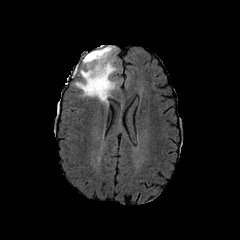
FLAIR MRI.
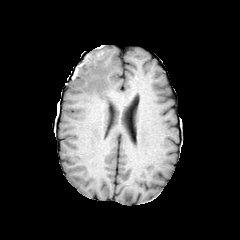
T1-weighted magnetic resonance.
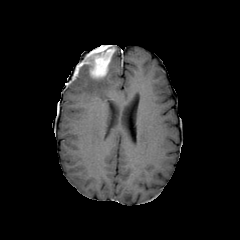
Post-contrast T1-weighted MR image.
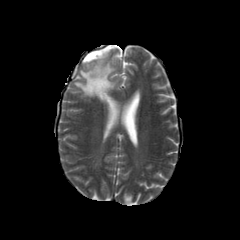
Same slice, T2-weighted magnetic resonance.
The enhancing tumor appears at bbox(81, 45, 115, 80). The edema is at bbox(70, 52, 119, 106).